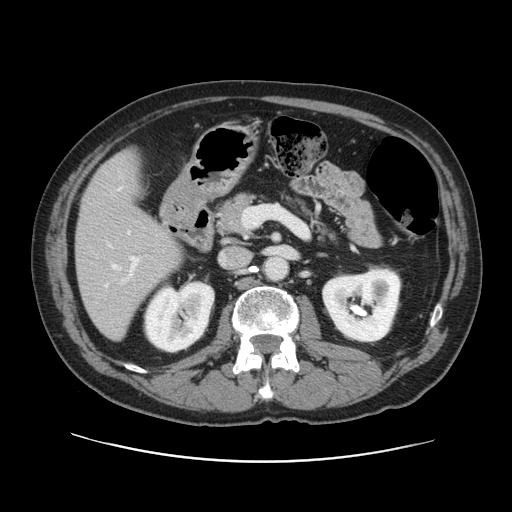
Abdomen; CT scan slice
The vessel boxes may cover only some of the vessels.
6 hepatic vessel regions are located at l=130, t=256, r=137, b=273; l=108, t=244, r=110, b=246; l=118, t=188, r=121, b=190; l=121, t=279, r=123, b=283; l=128, t=230, r=129, b=233; l=112, t=265, r=120, b=269.